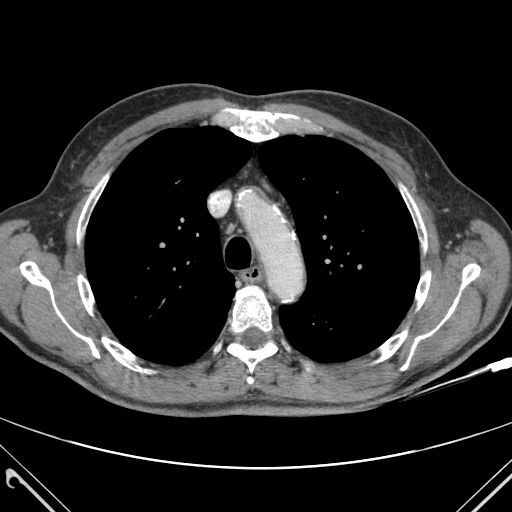
Computed tomography
<segmentation>
  <bone>416, 271, 430, 308; 377, 331, 406, 361; 410, 198, 426, 250; 460, 264, 480, 289; 102, 337, 146, 372; 77, 175, 107, 242; 227, 343, 277, 371; 224, 108, 298, 141; 20, 261, 99, 357; 78, 275, 93, 314; 401, 294, 459, 370; 232, 286, 271, 332</bone>
  <lung>85, 126, 251, 365; 258, 135, 418, 362</lung>
</segmentation>